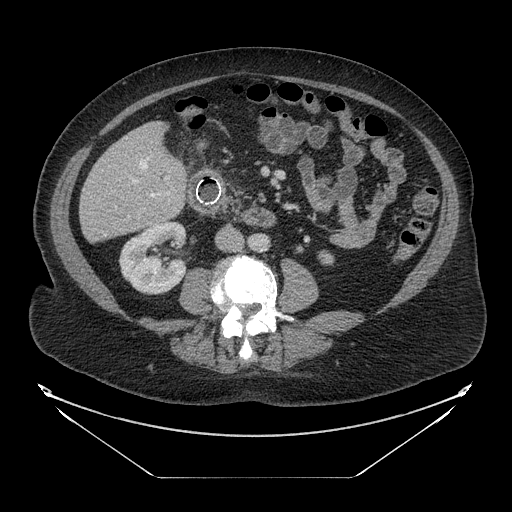
512x512. CT image.
- pancreas: x1=222 y1=195 x2=239 y2=209